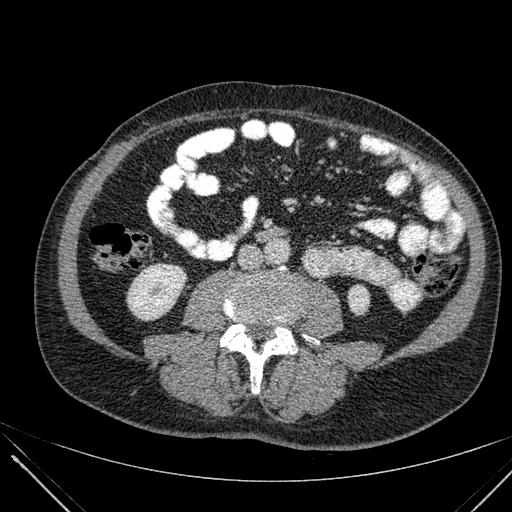
Computed tomography. Abdomen.
2 kidney regions are bounded by {"x1": 348, "y1": 285, "x2": 368, "y2": 314}, {"x1": 128, "y1": 264, "x2": 185, "y2": 319}.